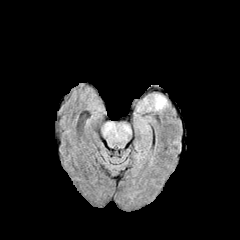
FLAIR magnetic resonance.
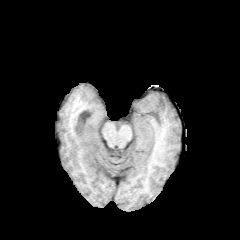
T1-weighted MR.
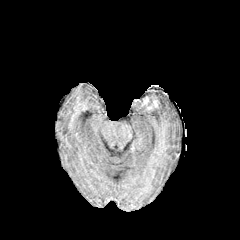
Post-contrast T1-weighted MRI.
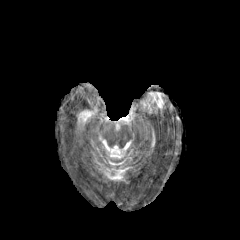
T2-weighted MR image.
240x240 px
{
  "edema": [
    "l=137, t=94, r=167, b=110"
  ]
}